Brain; Slice index 41; Field of view 240x240 mm
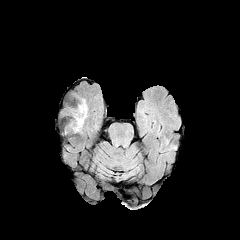
FLAIR MR.
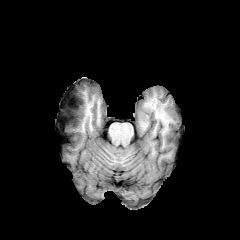
T1-weighted MR.
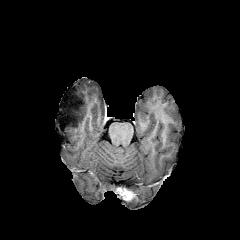
Post-contrast T1-weighted MR.
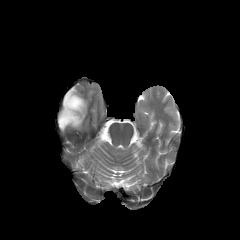
T2-weighted MR image.
The edema lies within box=[73, 98, 87, 132]. The non-enhancing tumor core appears at box=[61, 99, 85, 128].